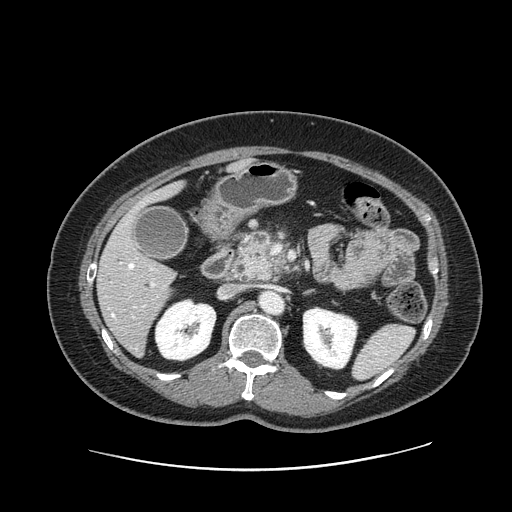
CT scan slice | 512x512 px

The pancreas is at region(238, 232, 286, 281).